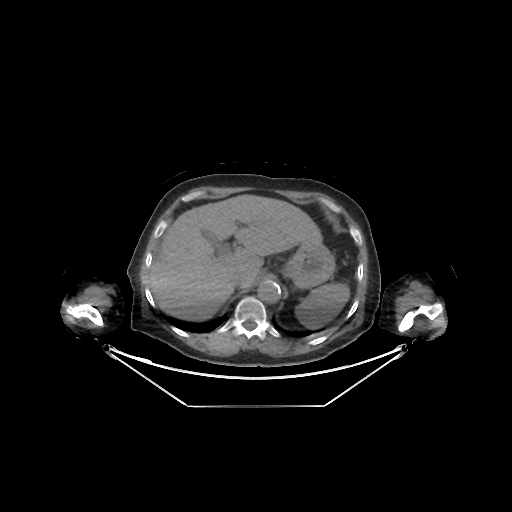
Liver, CT image
bone:
  - (left=67, top=304, right=102, bottom=325)
  - (left=399, top=303, right=442, bottom=331)
  - (left=347, top=301, right=357, bottom=316)
  - (left=234, top=297, right=268, bottom=338)
  - (left=155, top=223, right=165, bottom=236)
  - (left=309, top=336, right=326, bottom=344)
  - (left=146, top=253, right=151, bottom=267)
  - (left=146, top=289, right=153, bottom=305)
  - (left=358, top=264, right=362, bottom=280)
  - (left=172, top=328, right=188, bottom=336)
liver:
  - (left=148, top=195, right=321, bottom=319)
lung:
  - (left=163, top=312, right=229, bottom=332)
  - (left=272, top=316, right=324, bottom=336)